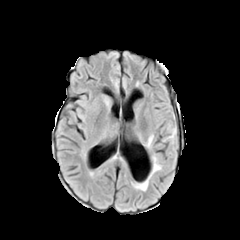
FLAIR MRI.
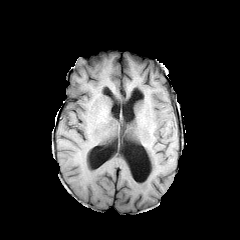
T1-weighted MR.
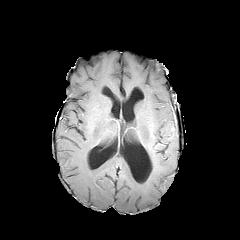
Post-contrast T1-weighted magnetic resonance.
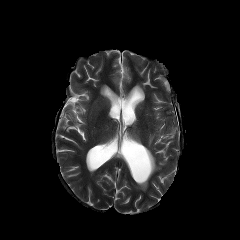
T2-weighted magnetic resonance of the same slice.
Brain
3 edema regions appear at region(133, 153, 162, 191); region(163, 124, 176, 142); region(147, 135, 153, 148).